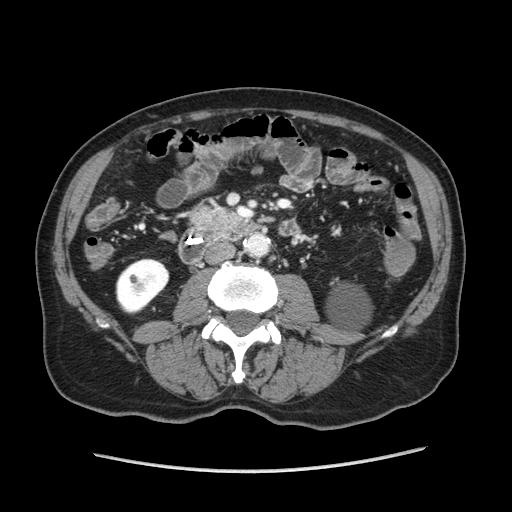 CT scan slice
The pancreas is at bbox=[193, 207, 240, 231].